Slice 565/574, Image width 411 mm, Image size 512x512, Chest, CT image

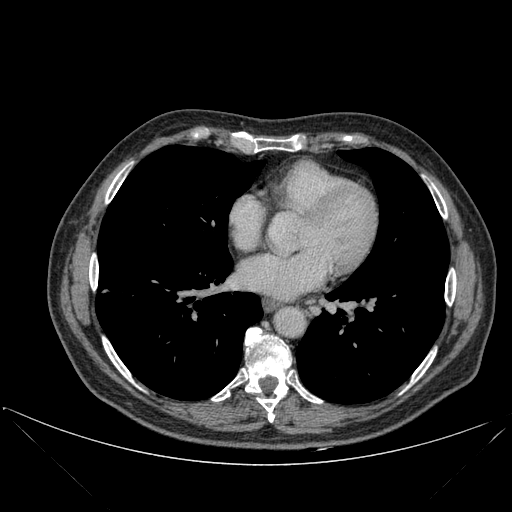

Bone = l=211, t=327, r=293, b=422; l=430, t=185, r=447, b=218; l=445, t=268, r=456, b=305; l=295, t=386, r=322, b=403; l=105, t=168, r=125, b=203; l=253, t=135, r=298, b=152; l=410, t=349, r=436, b=383; l=102, t=337, r=134, b=383; l=89, t=254, r=98, b=290.
Lung = l=296, t=147, r=449, b=403; l=95, t=145, r=264, b=400.